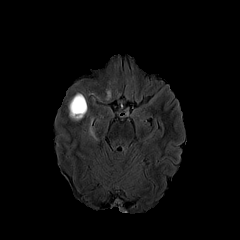
FLAIR magnetic resonance.
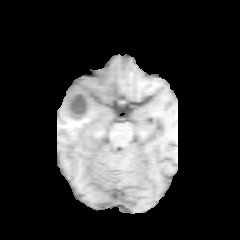
Same slice, T1-weighted magnetic resonance.
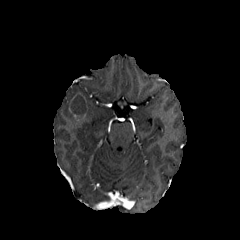
Same slice, post-contrast T1-weighted MR.
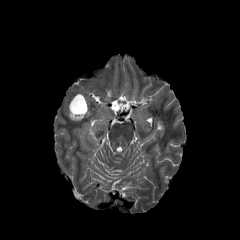
T2-weighted MR image.
Brain.
<segmentation>
  <edema>l=88, t=116, r=96, b=140</edema>
  <enhancing_tumor>l=68, t=107, r=84, b=118</enhancing_tumor>
  <non-enhancing_tumor_core>l=70, t=95, r=86, b=114</non-enhancing_tumor_core>
</segmentation>